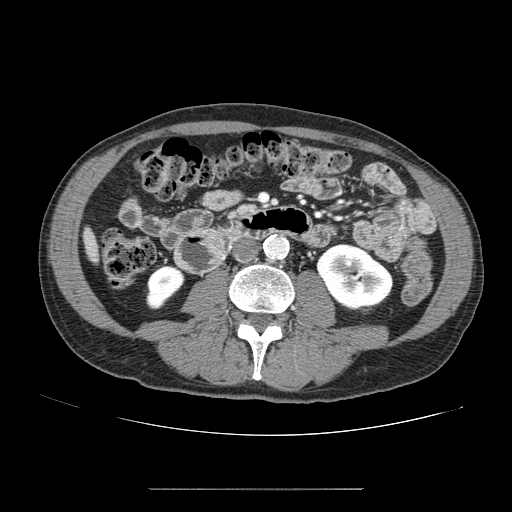 CT
The pancreas is located at (left=228, top=206, right=254, bottom=221).